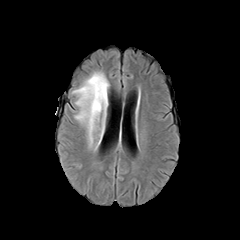
FLAIR magnetic resonance.
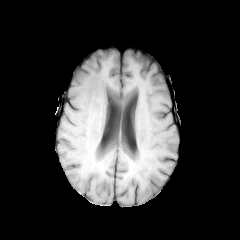
T1-weighted MR.
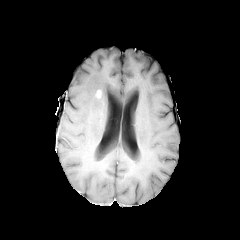
Same slice, post-contrast T1-weighted magnetic resonance.
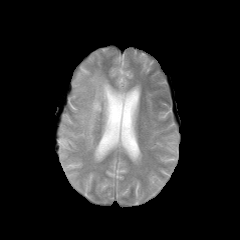
Same slice, T2-weighted MR image.
Head
The edema appears at <bbox>72, 71, 110, 147</bbox>.